Computed tomography; Slice 282/463 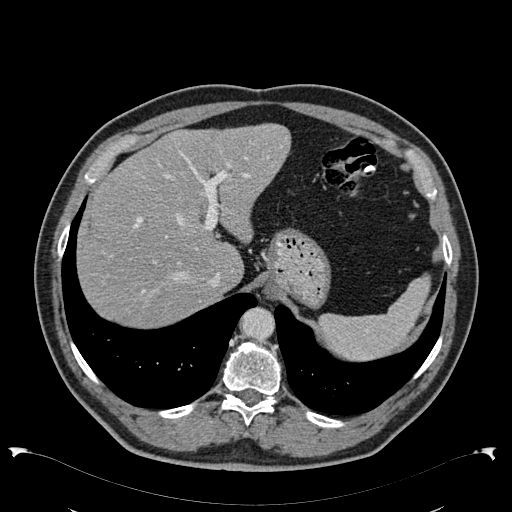 <segmentation>
  <liver>box(77, 124, 290, 326)</liver>
</segmentation>